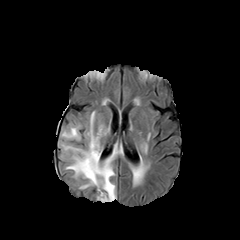
FLAIR magnetic resonance.
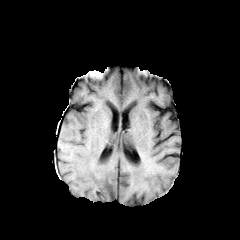
Same slice, T1-weighted MR.
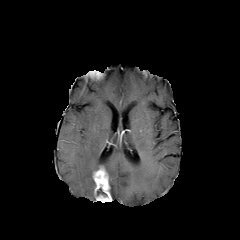
Same slice, post-contrast T1-weighted MR image.
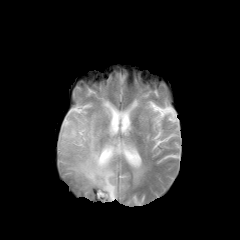
T2-weighted MR of the same slice.
<segmentation>
  <enhancing_tumor>region(93, 166, 111, 200)</enhancing_tumor>
  <edema>region(60, 112, 109, 198); region(134, 166, 142, 181); region(104, 143, 122, 199)</edema>
</segmentation>